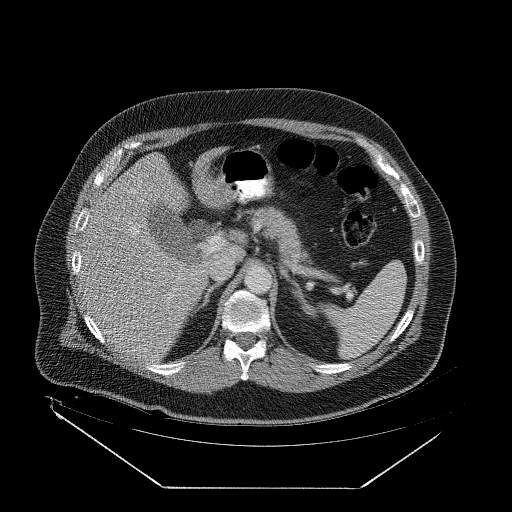

CT scan slice, 512x512
Pancreas: [246, 205, 313, 264].